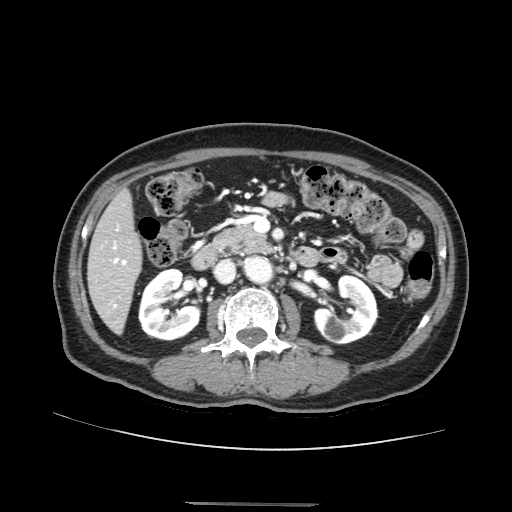

CT image. pancreas: x1=228, y1=226, x2=265, y2=251